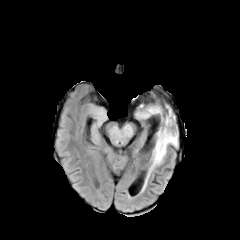
FLAIR MR.
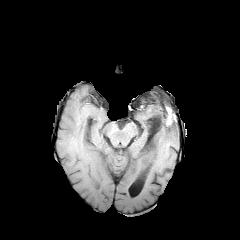
T1-weighted MR of the same slice.
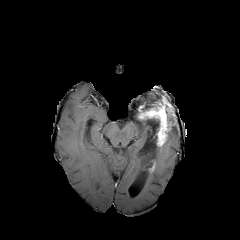
Same slice, post-contrast T1-weighted MR.
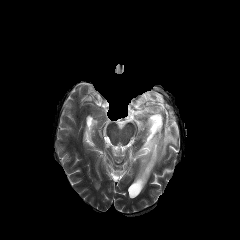
T2-weighted MRI.
240x240 px
Non-enhancing tumor core = (x1=139, y1=104, x2=152, y2=109).
Edema = (x1=147, y1=124, x2=178, y2=180).
Enhancing tumor = (x1=138, y1=100, x2=175, y2=146).